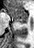 MR, 34x48, Medial temporal lobe
<segmentation>
  <posterior_hippocampus><box>16,21,27,23</box></posterior_hippocampus>
  <anterior_hippocampus><box>7,7,27,20</box></anterior_hippocampus>
</segmentation>